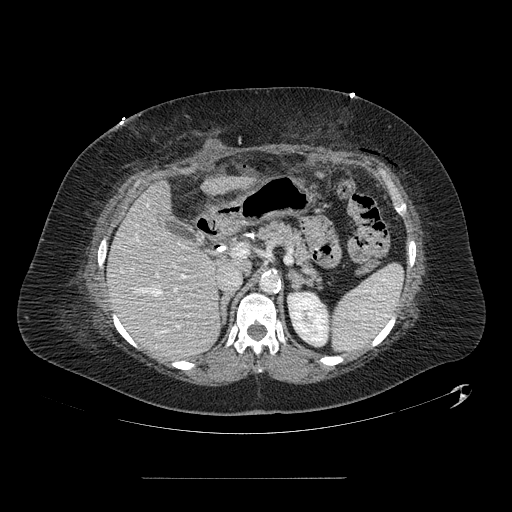
CT image. Image size 512x512. Annotated regions:
* pancreas: 257,222,322,286